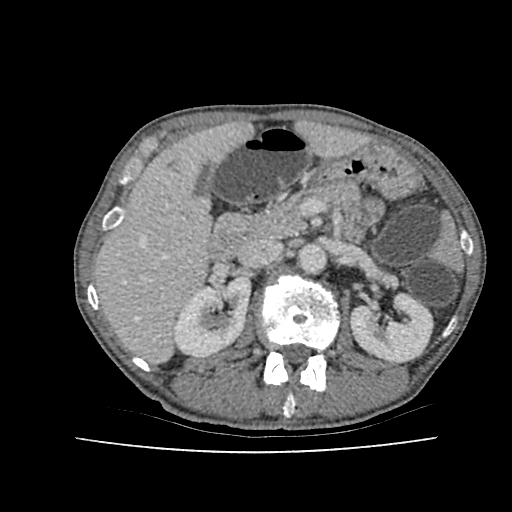 512x512, CT scan slice

Segmented structures:
• liver: [299, 124, 363, 153], [97, 124, 252, 359]
• kidney: [351, 294, 432, 361], [174, 277, 249, 356]
• liver lesion: [168, 158, 181, 172]